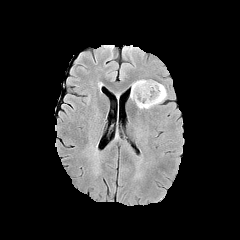
FLAIR MRI.
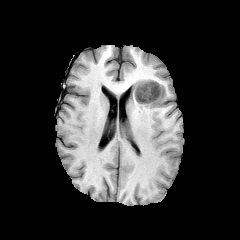
T1-weighted MRI.
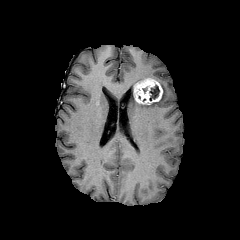
Same slice, post-contrast T1-weighted magnetic resonance.
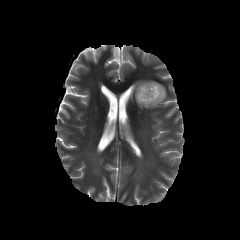
Same slice, T2-weighted magnetic resonance.
Brain
{
  "edema": [
    "(left=130, top=79, right=143, bottom=100)",
    "(left=136, top=84, right=168, bottom=109)"
  ],
  "enhancing_tumor": [
    "(left=134, top=78, right=162, bottom=104)"
  ],
  "non-enhancing_tumor_core": [
    "(left=149, top=84, right=159, bottom=101)"
  ]
}